FLAIR magnetic resonance.
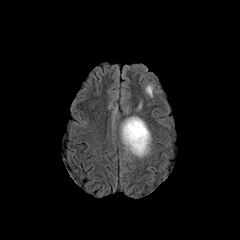
T1-weighted MRI.
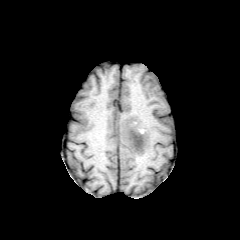
Post-contrast T1-weighted MRI.
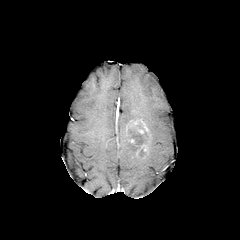
T2-weighted MRI.
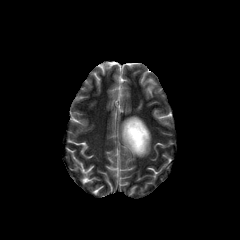
240x240 | Brain
Edema = box=[120, 115, 151, 157].
Non-enhancing tumor core = box=[127, 128, 148, 153].
Enhancing tumor = box=[126, 120, 147, 135].